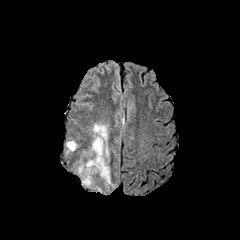
FLAIR magnetic resonance.
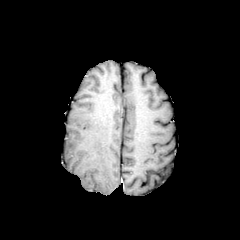
T1-weighted magnetic resonance of the same slice.
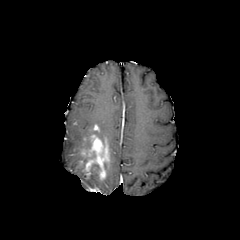
Post-contrast T1-weighted MR image.
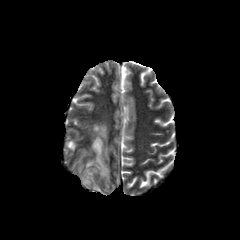
T2-weighted MRI.
Head. Image size 240x240.
Annotated regions:
* enhancing tumor: bbox=[92, 125, 100, 132]; bbox=[84, 134, 110, 179]
* edema: bbox=[65, 139, 77, 154]; bbox=[75, 160, 92, 187]; bbox=[94, 123, 108, 140]; bbox=[103, 163, 111, 184]